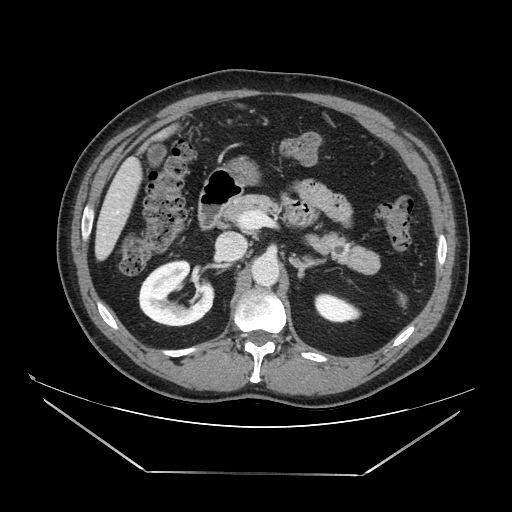

CT
2 pancreas regions are bounded by [304, 231, 380, 274], [223, 194, 280, 223].